CT scan slice

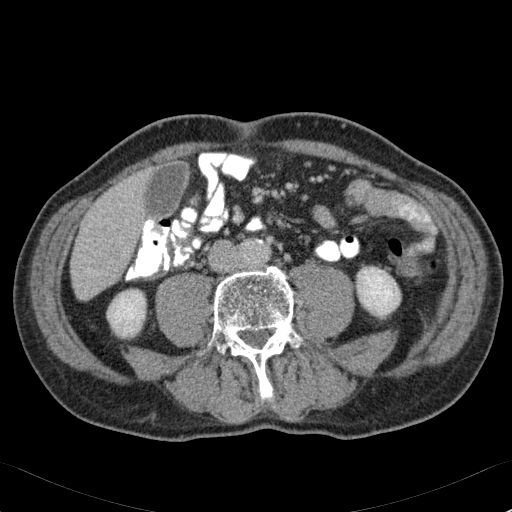 Segmented structures:
- liver: (71,169,146,299)
- kidney: (356,267,400,317), (107,290,145,336)